Slice 74/155; Brain
FLAIR MR.
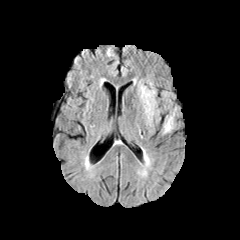
T1-weighted MR image.
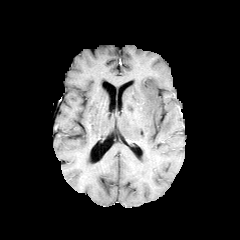
Post-contrast T1-weighted MRI.
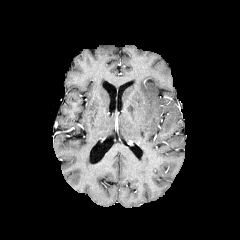
T2-weighted MR.
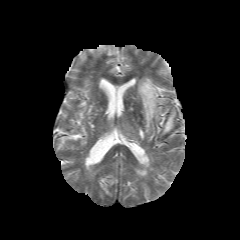
edema:
  - region(162, 106, 176, 133)
  - region(138, 80, 156, 127)